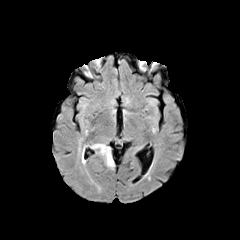
FLAIR MR image.
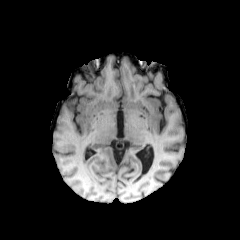
Same slice, T1-weighted MR image.
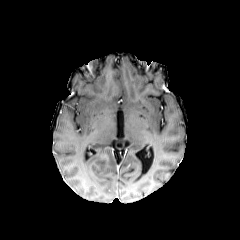
Same slice, post-contrast T1-weighted MR.
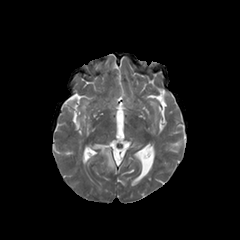
T2-weighted magnetic resonance.
Brain.
Edema = 90,143,114,169; 81,145,86,164.